CT scan slice | Field of view 306x306 mm | 512x512 px | Lower abdomen
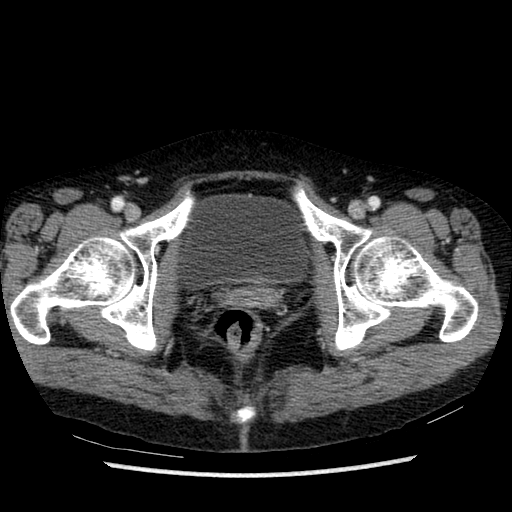 The urinary bladder is at <box>175,193,315,292</box>.